CT slice 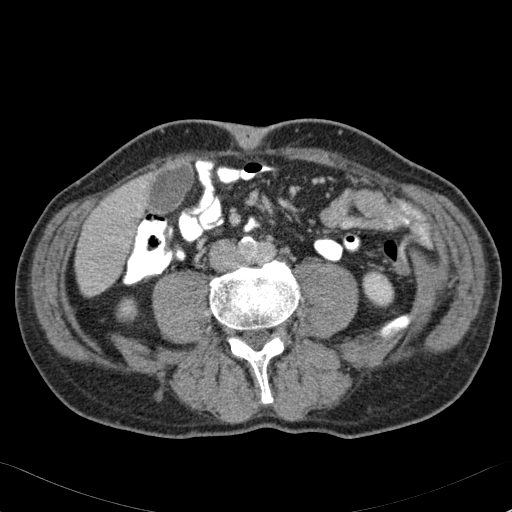 The liver is at 76:175:148:295. The kidney appears at 364:273:392:304.